Slice 24/40; CT 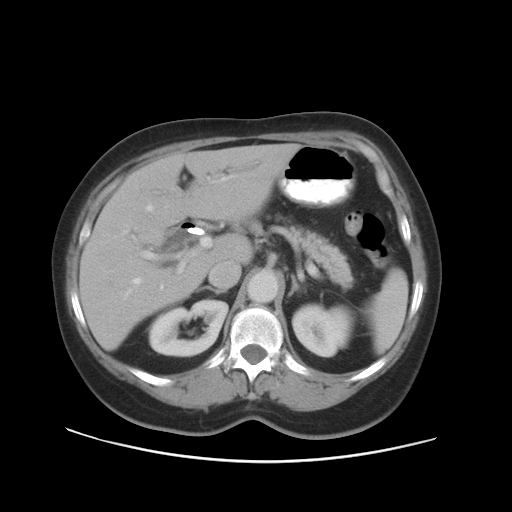

The pancreas appears at [290,226,348,281].